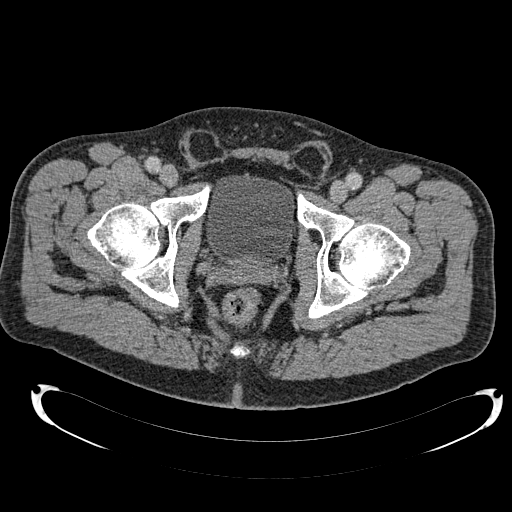 512x512 | CT scan slice | Pelvis

Urinary bladder — bbox=[206, 173, 294, 268].